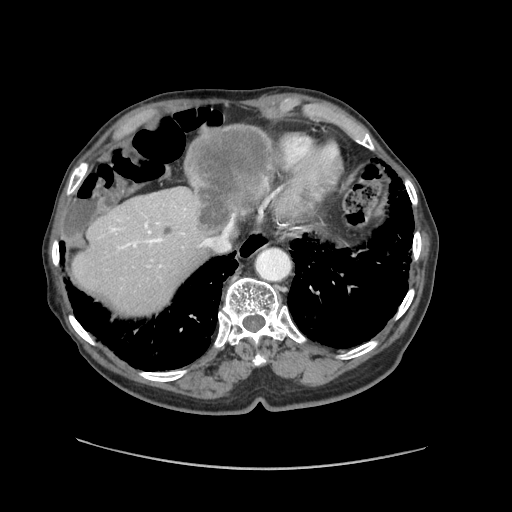 CT scan slice, Abdomen
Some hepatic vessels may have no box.
liver_tumor:
  - 188:126:269:231
hepatic_vessel:
  - 144:237:163:244
  - 118:241:138:248
  - 200:215:234:251